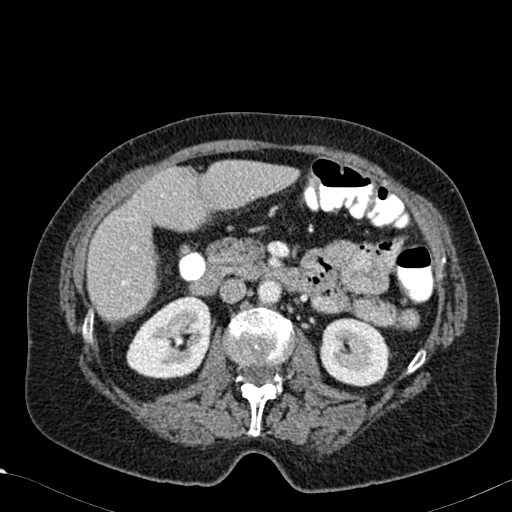

512x512 px; CT slice
2 kidney regions are located at box=[127, 297, 210, 377]; box=[321, 319, 388, 385]. The liver is at box=[88, 162, 296, 319].